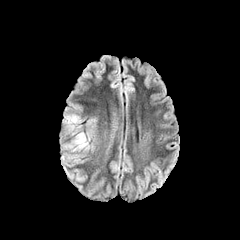
FLAIR magnetic resonance.
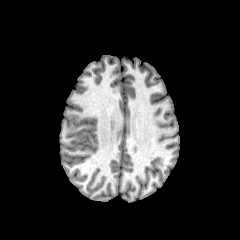
T1-weighted magnetic resonance of the same slice.
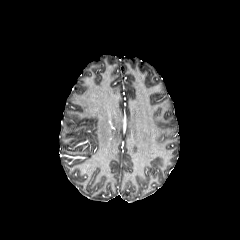
Post-contrast T1-weighted magnetic resonance.
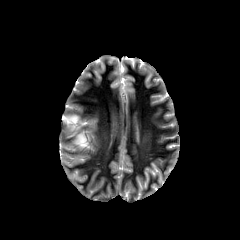
Same slice, T2-weighted MR image.
240x240 px
edema:
  - (left=63, top=112, right=93, bottom=150)